Pelvis, Slice 39/266, CT image
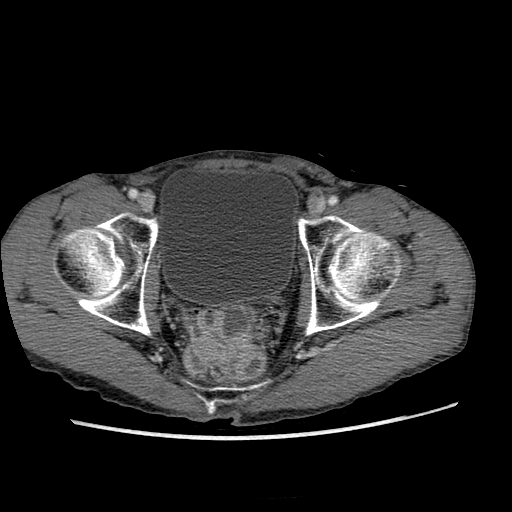

urinary_bladder:
  - 160:167:296:301